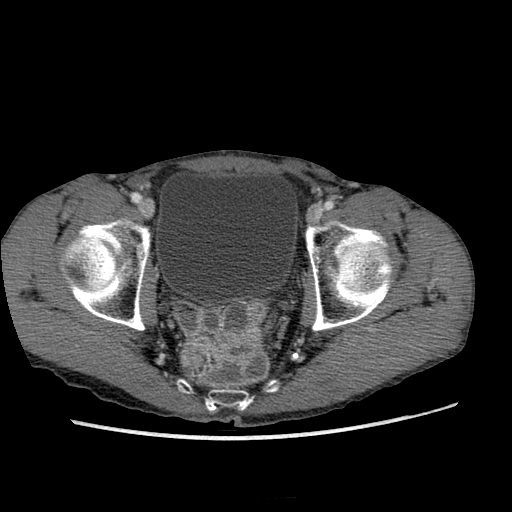

512x512 px; CT image
{"urinary_bladder": ["x1=160 y1=168 x2=295 y2=294"]}